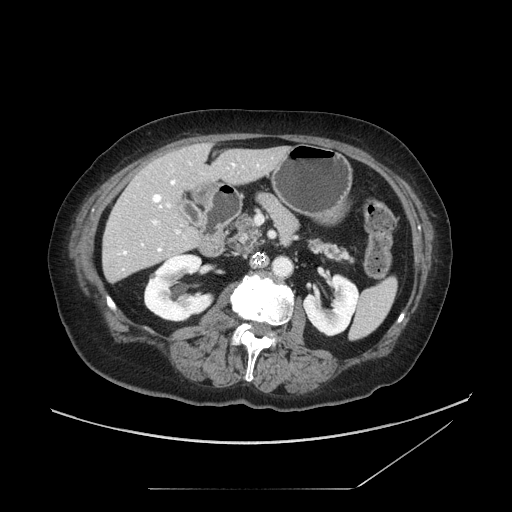

CT image; Abdomen

- pancreas: 224 214 262 247, 308 238 353 262
- pancreatic tumor: 240 223 259 244